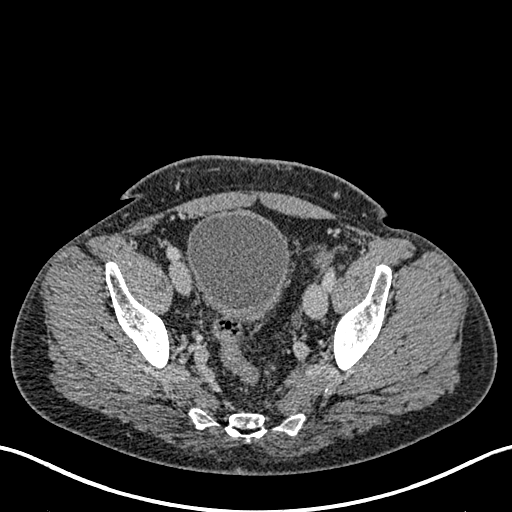

Pelvis, Computed tomography
Urinary bladder: bounding box (186, 212, 290, 322).